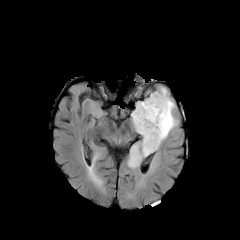
FLAIR MRI.
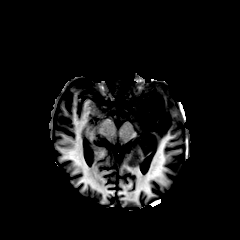
T1-weighted MR image.
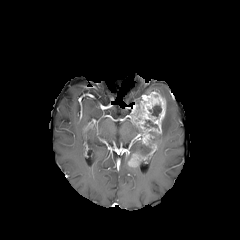
Post-contrast T1-weighted MRI.
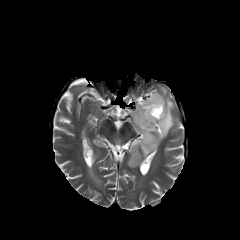
T2-weighted MRI.
Head.
Segmented structures:
• edema: [150,87,177,146], [129,142,152,159]
• non-enhancing tumor core: [149,105,161,117], [144,120,157,128]
• enhancing tumor: [131,91,166,145]